Image width 240 mm. Slice index 96.
FLAIR MR image.
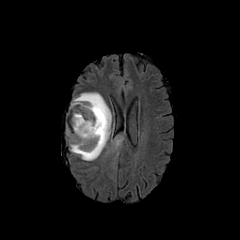
T1-weighted MR image.
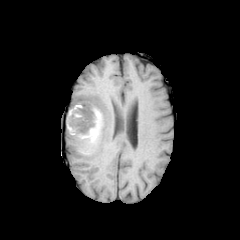
Post-contrast T1-weighted magnetic resonance.
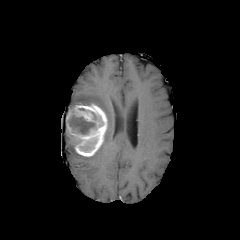
T2-weighted MR.
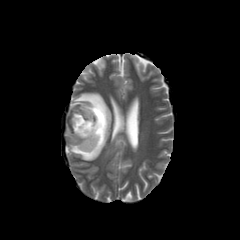
The edema appears at bbox(69, 92, 111, 160). The enhancing tumor is located at bbox(66, 104, 107, 156). 2 non-enhancing tumor core regions appear at bbox(93, 113, 103, 126); bbox(70, 114, 95, 134).